Computed tomography
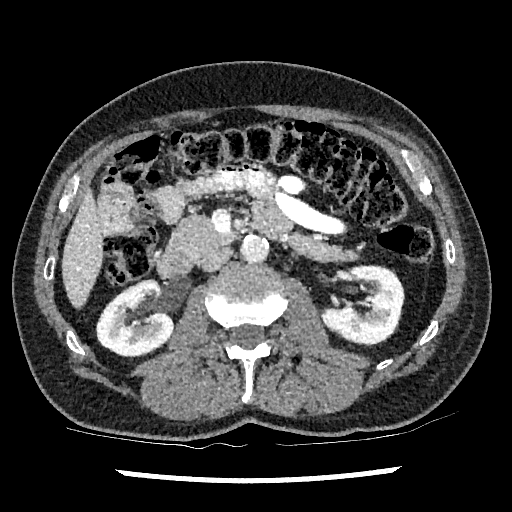

{
  "liver": [
    "[63,193,103,307]"
  ],
  "kidney": [
    "[97,281,172,355]",
    "[323,266,403,342]"
  ]
}